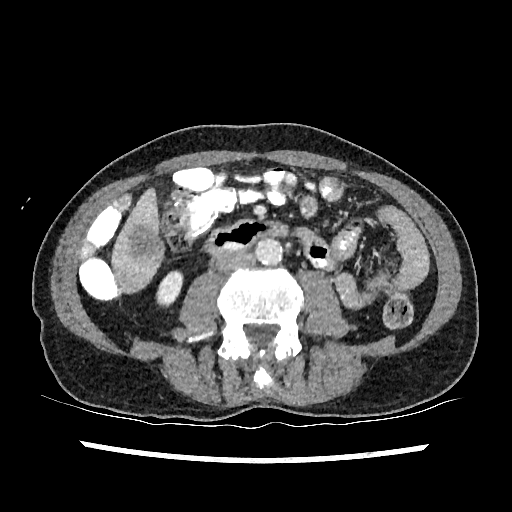 CT scan slice
The kidney appears at <bbox>158, 272, 181, 303</bbox>. The focal liver lesion is at <bbox>128, 225, 162, 257</bbox>. The liver appears at <bbox>113, 190, 162, 291</bbox>.